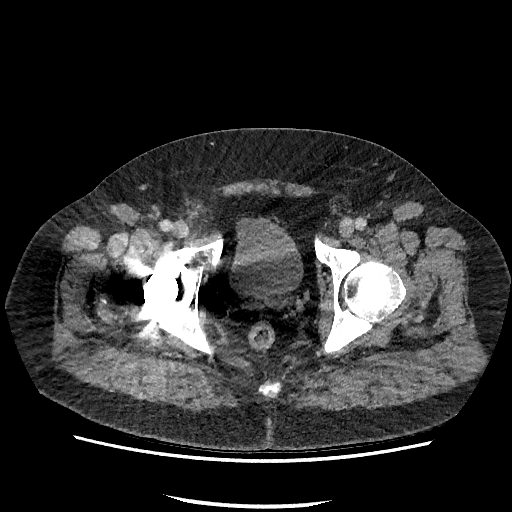

Pelvis; CT slice

Segmented structures:
* urinary bladder: 231,217,302,302